FLAIR MR image.
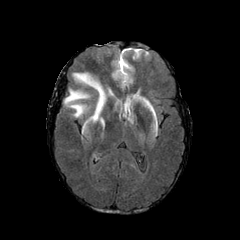
T1-weighted MR.
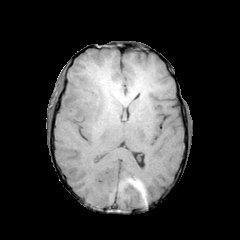
Post-contrast T1-weighted MRI.
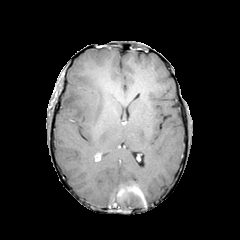
T2-weighted MRI.
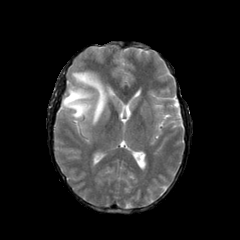
Head | Image size 240x240
The edema is located at region(63, 72, 106, 123).